512x512 px; Slice index 211; CT slice
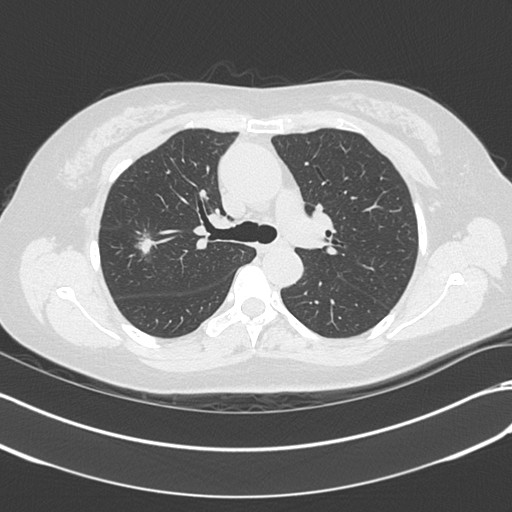

The lung tumor is located at 133,231,153,262.